Brain. Slice 667/685. CT scan slice.
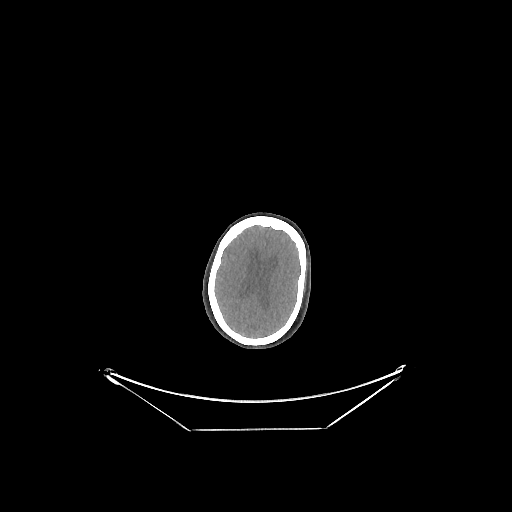
The brain is at <bbox>215, 225, 300, 338</bbox>.